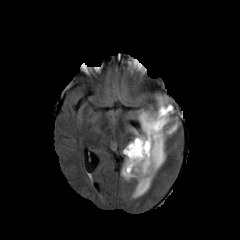
FLAIR MRI.
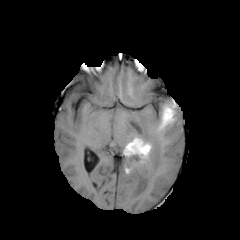
Same slice, T1-weighted magnetic resonance.
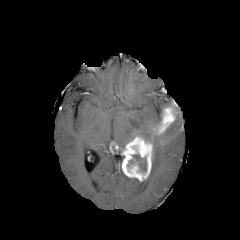
Post-contrast T1-weighted MR.
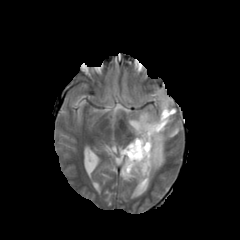
T2-weighted MRI.
Brain
Edema — (130, 94, 180, 197).
Enhancing tumor — (122, 137, 152, 181), (158, 108, 173, 131).
Non-enhancing tumor core — (138, 137, 155, 160), (129, 154, 146, 171).